Head; Field of view 240 mm wide, 1.00 mm slice spacing
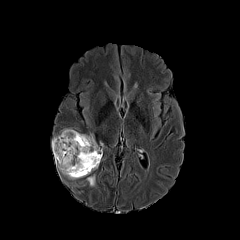
FLAIR MR.
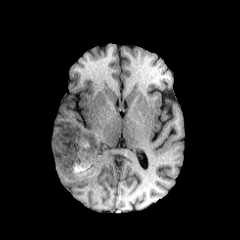
T1-weighted MR of the same slice.
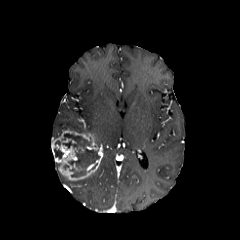
Post-contrast T1-weighted MR image of the same slice.
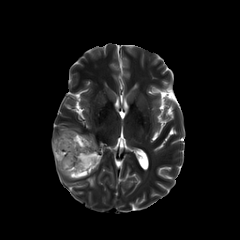
T2-weighted MR image of the same slice.
Findings:
- edema: x1=86 y1=175 x2=95 y2=186
- enhancing tumor: x1=51 y1=130 x2=103 y2=179
- non-enhancing tumor core: x1=54 y1=140 x2=63 y2=159, x1=61 y1=133 x2=100 y2=177